Head
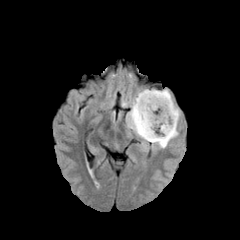
FLAIR magnetic resonance.
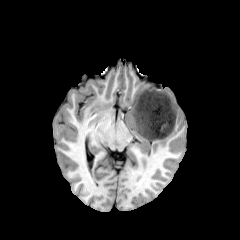
T1-weighted MR of the same slice.
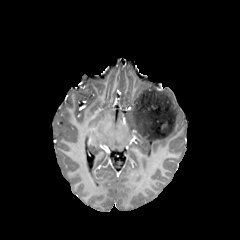
Post-contrast T1-weighted magnetic resonance.
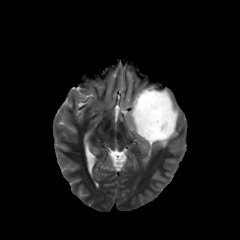
Same slice, T2-weighted MRI.
{"edema": ["box(121, 86, 181, 151)"], "non-enhancing_tumor_core": ["box(132, 89, 175, 141)"]}